Head | Slice index 94
FLAIR MRI.
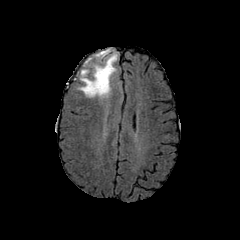
T1-weighted magnetic resonance.
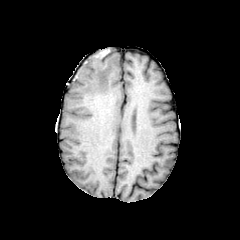
Post-contrast T1-weighted magnetic resonance.
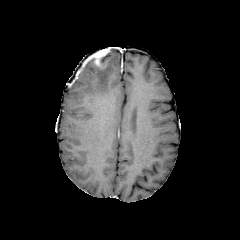
T2-weighted magnetic resonance.
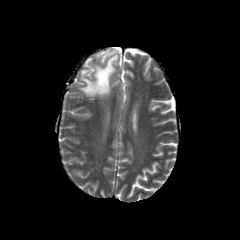
Annotated regions:
- edema: (76, 48, 119, 99)
- enhancing tumor: (84, 48, 110, 65)
- non-enhancing tumor core: (98, 54, 107, 67), (85, 58, 95, 71)